512x512; CT scan slice; Slice 20/92; Abdomen
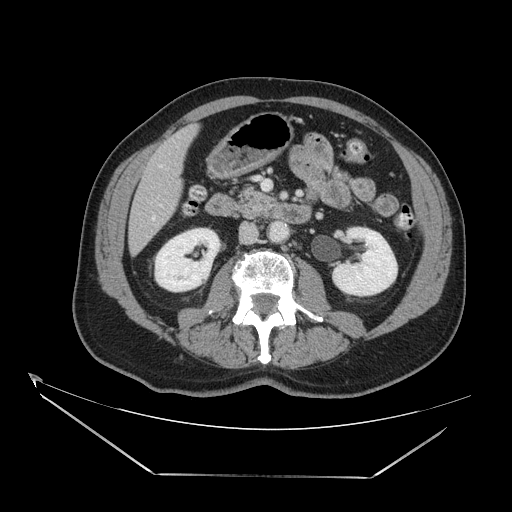

pancreas: 244 191 269 210